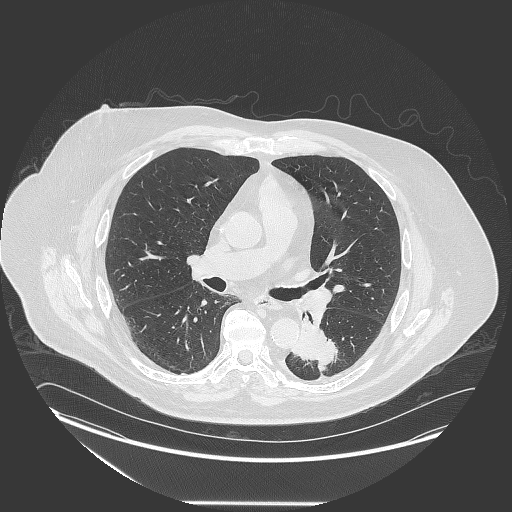
Computed tomography | Lung
• lung tumor: l=289, t=312, r=338, b=376